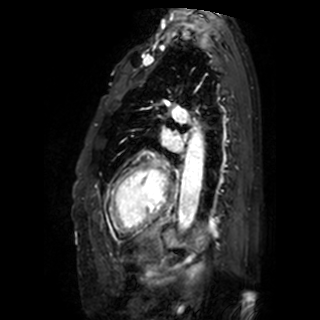 MR | Heart
<segmentation>
  <left_atrium>(x1=161, y1=131, x2=182, y2=151)</left_atrium>
</segmentation>